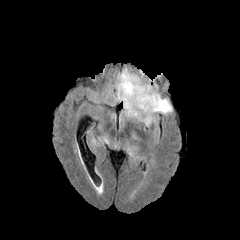
FLAIR MRI.
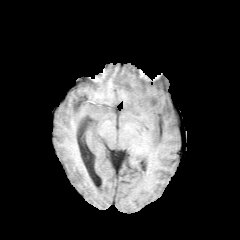
T1-weighted MRI.
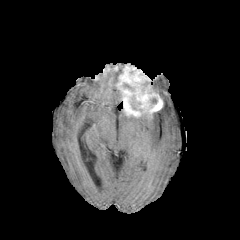
Post-contrast T1-weighted MR.
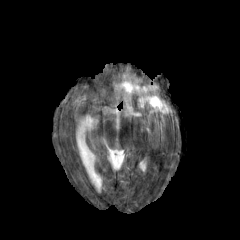
T2-weighted MR of the same slice.
240x240 px
<segmentation>
  <non-enhancing_tumor_core>(x1=149, y1=97, x2=157, y2=104), (x1=131, y1=98, x2=143, y2=112)</non-enhancing_tumor_core>
  <enhancing_tumor>(x1=115, y1=63, x2=162, y2=117)</enhancing_tumor>
  <edema>(x1=119, y1=98, x2=172, y2=131), (x1=108, y1=70, x2=123, y2=105), (x1=151, y1=79, x2=159, y2=93), (x1=99, y1=136, x2=109, y2=144)</edema>
</segmentation>